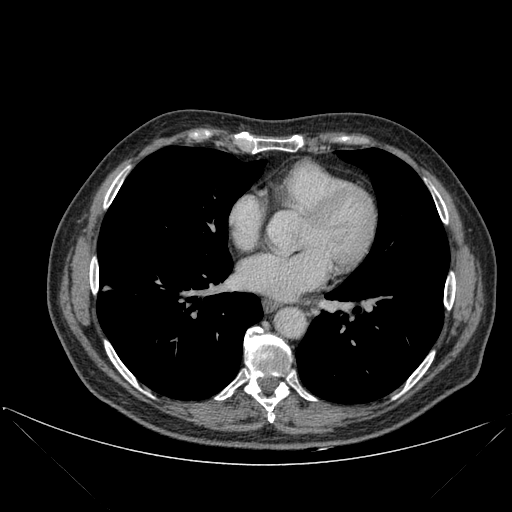
Computed tomography

Annotated regions:
* lung: (left=96, top=146, right=266, bottom=399), (left=296, top=148, right=449, bottom=403)
* bone: (left=104, top=172, right=123, bottom=207), (left=252, top=135, right=302, bottom=153), (left=432, top=188, right=447, bottom=223), (left=89, top=257, right=98, bottom=293), (left=401, top=352, right=434, bottom=393), (left=105, top=341, right=141, bottom=390), (left=444, top=272, right=455, bottom=309), (left=215, top=327, right=293, bottom=423)